Slice index 102 | Image size 240x240
FLAIR MR.
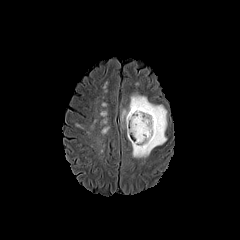
T1-weighted MR image.
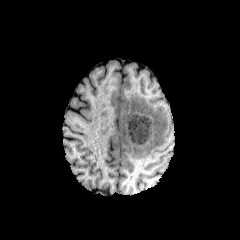
Post-contrast T1-weighted magnetic resonance.
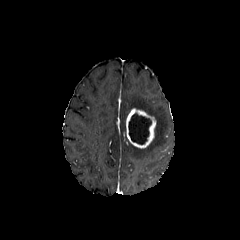
T2-weighted MR.
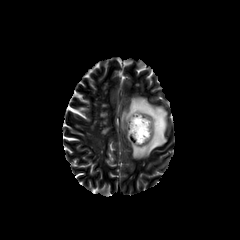
enhancing tumor: 125, 108, 156, 148 | non-enhancing tumor core: 128, 113, 151, 144 | edema: 120, 96, 166, 159